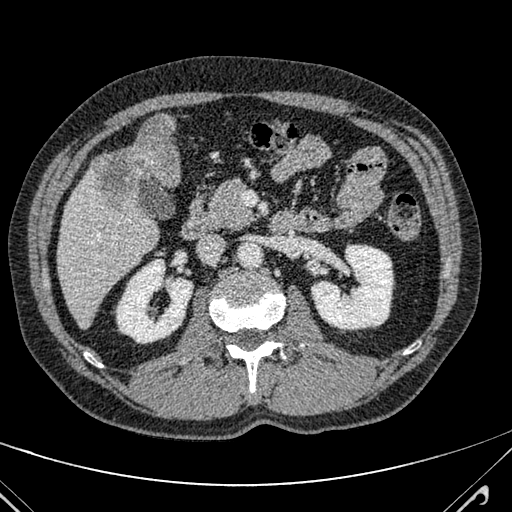
CT image; Abdomen

The liver lesion lies within bbox=[94, 115, 180, 206]. The liver appears at bbox=[58, 162, 156, 326].